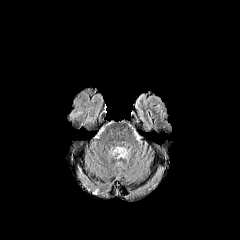
FLAIR MR image.
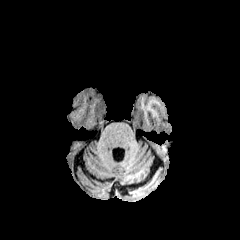
Same slice, T1-weighted MR.
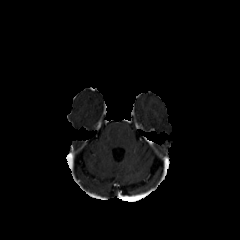
Post-contrast T1-weighted MR.
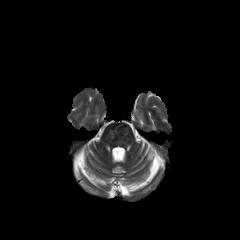
Same slice, T2-weighted MRI.
240x240 px
{
  "edema": [
    "region(71, 110, 82, 118)"
  ]
}